FLAIR MR.
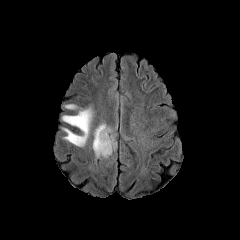
T1-weighted MR image.
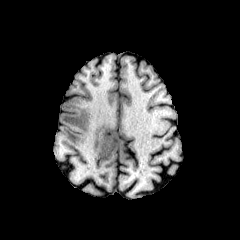
Post-contrast T1-weighted MR.
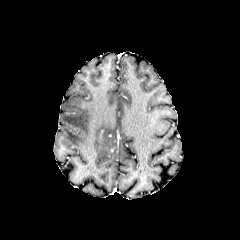
T2-weighted MRI.
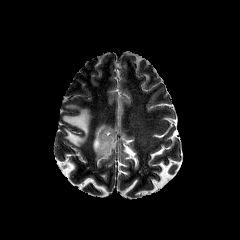
Head
<segmentation>
  <edema>rect(62, 107, 92, 146); rect(93, 124, 115, 158)</edema>
</segmentation>